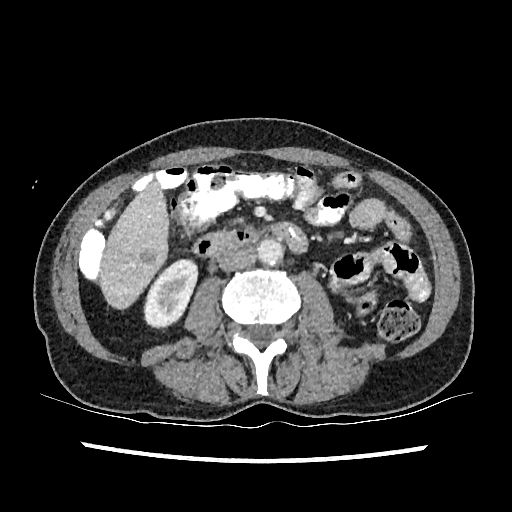 CT slice | Abdomen
Liver lesion — [140, 249, 156, 263].
Kidney — [145, 260, 197, 325].
Liver — [101, 180, 167, 307].